FLAIR magnetic resonance.
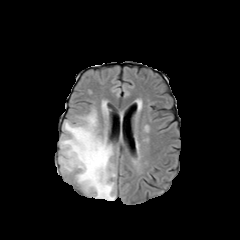
T1-weighted MR image.
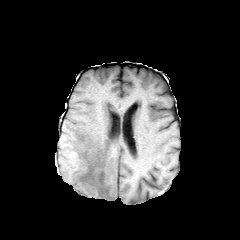
Post-contrast T1-weighted magnetic resonance.
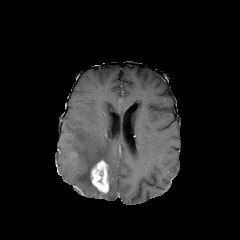
T2-weighted MRI.
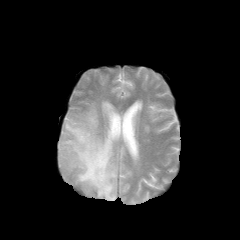
Image size 240x240; Head
edema: 59, 109, 116, 200 | enhancing tumor: 91, 160, 109, 193